Slice 87 of 771. CT slice. 512x512 px. Field of view 373x373 mm. 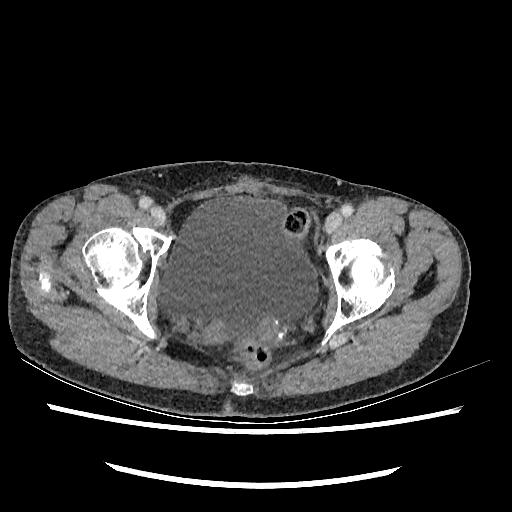
The urinary bladder is at (x1=157, y1=196, x2=317, y2=342).